Abdomen, CT scan slice 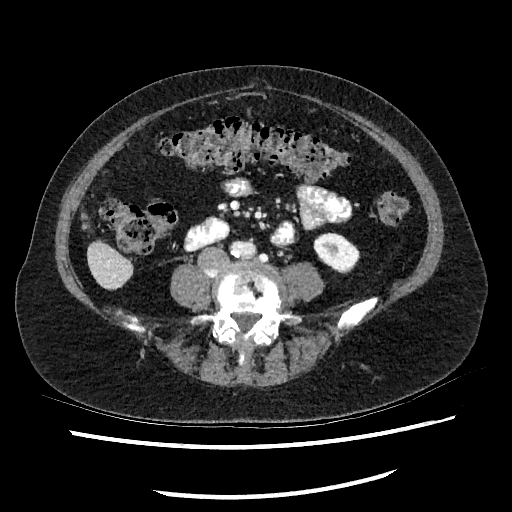 The liver is at [x1=88, y1=242, x2=131, y2=288]. The kidney is bounded by [x1=315, y1=234, x2=358, y2=269].